FLAIR MRI.
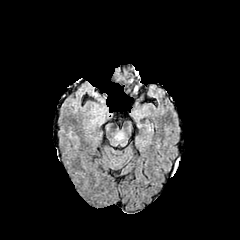
T1-weighted MR.
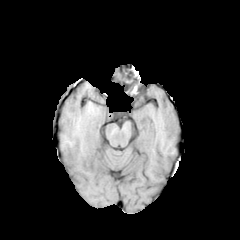
Post-contrast T1-weighted MR image.
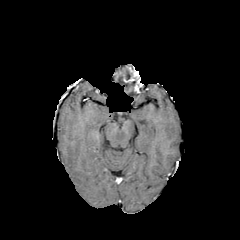
T2-weighted MRI.
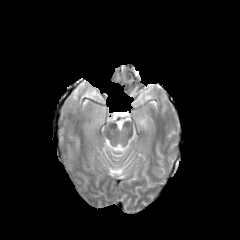
240x240 px | Brain
<segmentation>
  <edema>90,88,103,102</edema>
</segmentation>